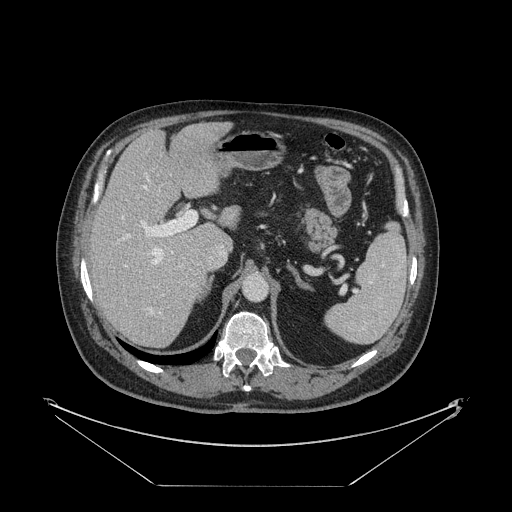
CT | Abdomen | 512x512
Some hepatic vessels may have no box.
5 hepatic vessel regions appear at <box>142,221,159,235</box>, <box>124,265,125,266</box>, <box>124,235,128,238</box>, <box>150,308,153,313</box>, <box>118,239,120,240</box>.